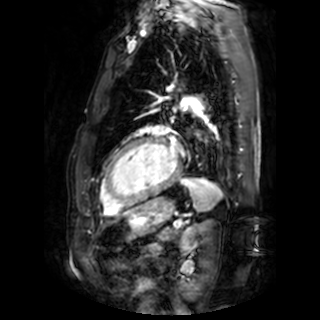 Image size 320x320 | MR image
left_atrium:
  - x1=171 y1=143 x2=178 y2=150